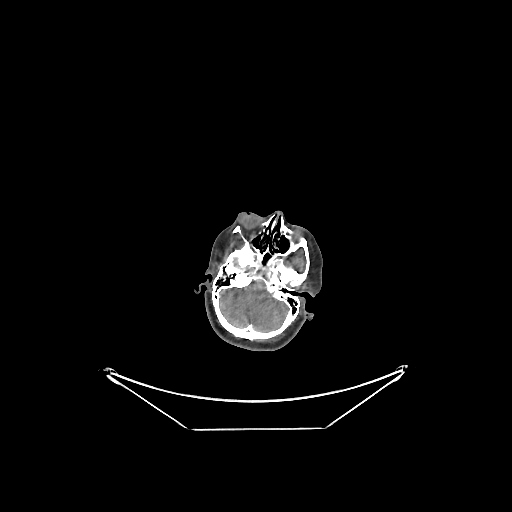 Head. CT image. - brain: 219, 280, 288, 332